FLAIR magnetic resonance.
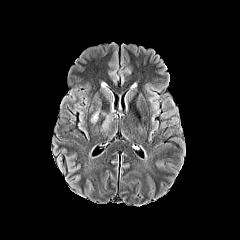
T1-weighted MR image.
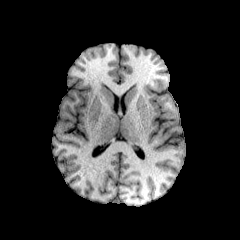
Post-contrast T1-weighted MR image.
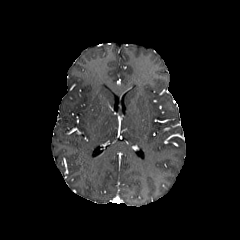
T2-weighted magnetic resonance.
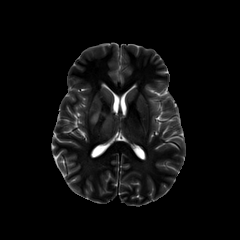
Head
Segmented structures:
- edema: (x1=102, y1=115, x2=113, y2=129), (x1=90, y1=109, x2=100, y2=124)